Computed tomography, Abdomen

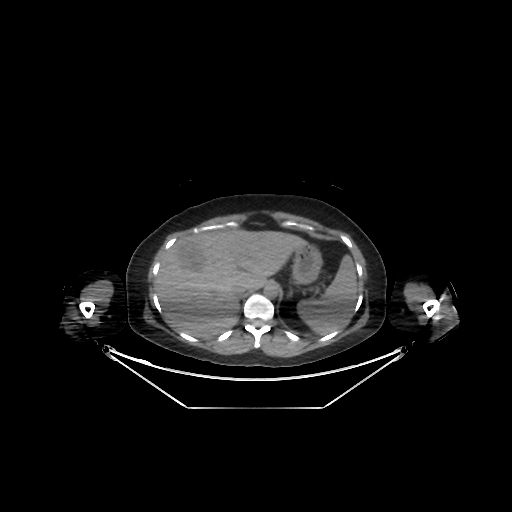
The liver is bounded by bbox=[153, 226, 303, 339].